Slice 67 of 102 | Computed tomography

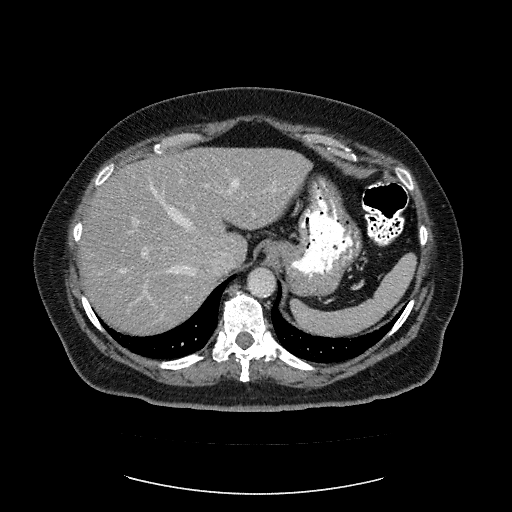
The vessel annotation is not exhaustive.
{
  "partial": true,
  "hepatic_vessel": {
    "n_total": 22,
    "boxes": [
      "(133,218,138,225)",
      "(170,266,195,275)",
      "(289,190,293,194)",
      "(227,189,231,193)",
      "(151,299,153,304)",
      "(142,248,148,256)",
      "(231,178,239,187)",
      "(128,231,132,232)",
      "(243,193,245,197)",
      "(206,184,209,186)",
      "(192,207,194,210)",
      "(150,182,190,226)",
      "(145,284,150,298)",
      "(120,268,126,271)",
      "(253,213,255,215)"
    ]
  }
}